FLAIR MR.
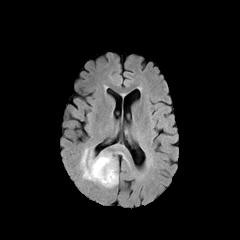
T1-weighted magnetic resonance.
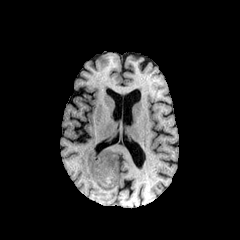
Post-contrast T1-weighted MRI.
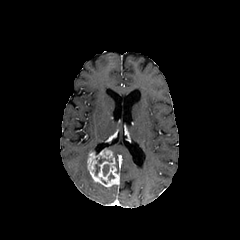
T2-weighted MR.
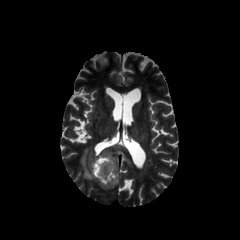
Head
Segmented structures:
- edema: rect(79, 146, 93, 181); rect(102, 164, 109, 176)
- enhancing tumor: rect(87, 149, 119, 186)